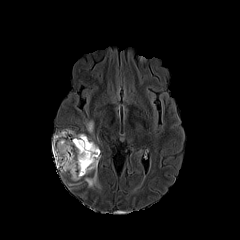
FLAIR MR image.
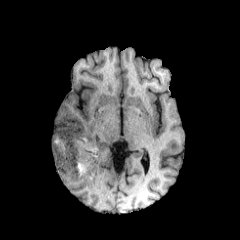
T1-weighted MRI.
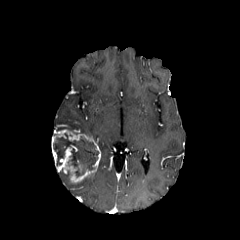
Post-contrast T1-weighted MR.
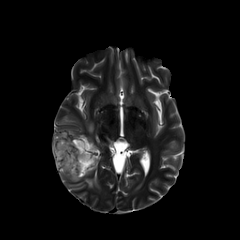
Same slice, T2-weighted MRI.
240x240 px | Head
Enhancing tumor: bounding box rect(52, 130, 100, 182).
Non-enhancing tumor core: bounding box rect(53, 132, 98, 177).
Edema: bounding box rect(84, 120, 93, 133); rect(84, 174, 101, 190).